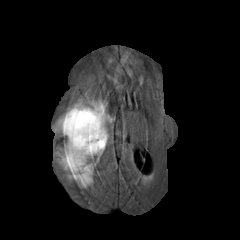
FLAIR MR image.
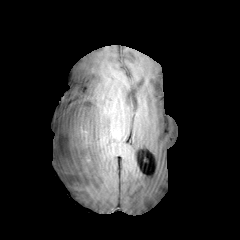
T1-weighted MR of the same slice.
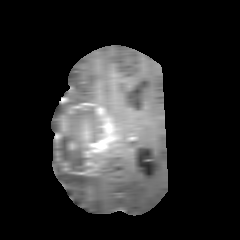
Same slice, post-contrast T1-weighted MR.
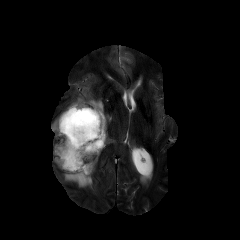
T2-weighted MR.
Enhancing tumor at [x1=74, y1=169, x2=92, y2=174], [x1=61, y1=116, x2=67, y2=131], [x1=68, y1=103, x2=114, y2=168].
Non-enhancing tumor core at [x1=55, y1=107, x2=94, y2=172].
Edema at [x1=53, y1=144, x2=93, y2=187], [x1=51, y1=86, x2=107, y2=134].